Slice index 53
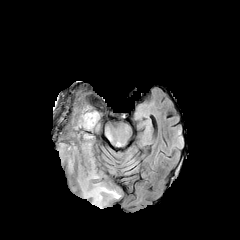
FLAIR MRI.
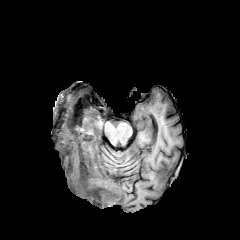
Same slice, T1-weighted MRI.
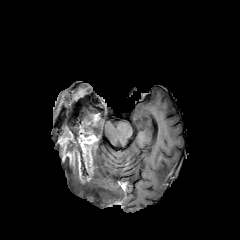
Post-contrast T1-weighted MRI.
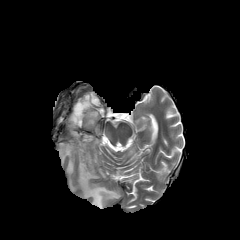
T2-weighted MRI of the same slice.
edema: 67:150:121:208, 80:105:99:119, 89:121:99:132 | non-enhancing tumor core: 70:156:78:175, 59:123:97:176, 74:105:85:126 | enhancing tumor: 78:113:99:128, 77:131:95:183, 58:138:75:165